Field of view 240 mm wide, 1.00 mm slice spacing.
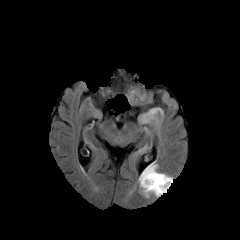
FLAIR MR image.
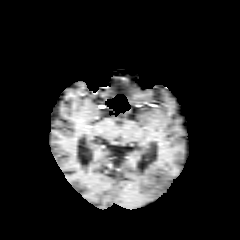
T1-weighted magnetic resonance.
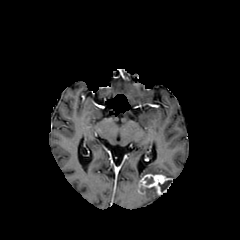
Same slice, post-contrast T1-weighted MRI.
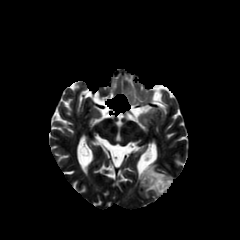
Same slice, T2-weighted MRI.
enhancing_tumor:
  - (left=138, top=174, right=172, bottom=194)
edema:
  - (left=137, top=160, right=173, bottom=185)
  - (left=142, top=189, right=160, bottom=198)
non-enhancing_tumor_core:
  - (left=145, top=177, right=153, bottom=184)
  - (left=158, top=180, right=172, bottom=191)